FLAIR MR.
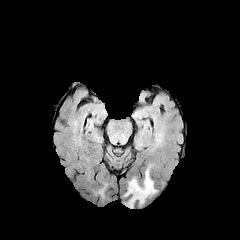
T1-weighted MRI.
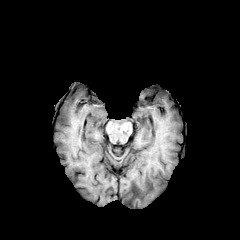
Post-contrast T1-weighted magnetic resonance.
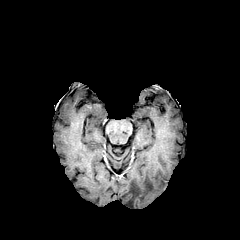
T2-weighted magnetic resonance.
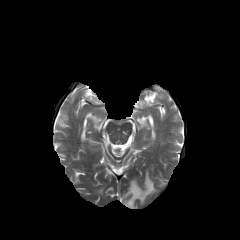
Brain. 240x240 px.
Annotated regions:
* edema: x1=123 y1=168 x2=156 y2=207